CT scan slice, 512x512

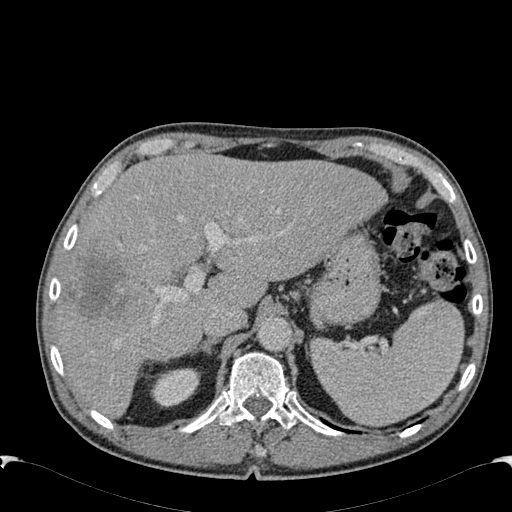
Segmented structures:
- kidney: 152, 369, 198, 406
- focal liver lesion: 63, 238, 135, 323
- liver: 55, 154, 386, 416